FLAIR magnetic resonance.
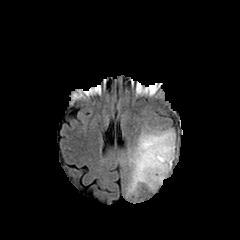
T1-weighted magnetic resonance.
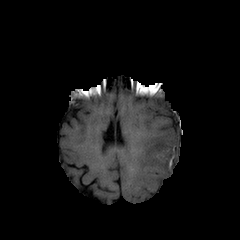
Post-contrast T1-weighted magnetic resonance.
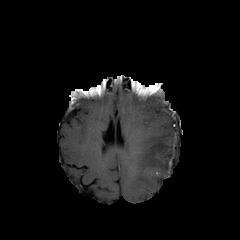
T2-weighted MR.
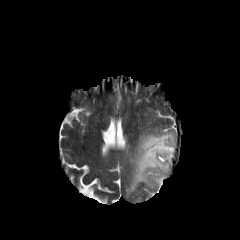
The edema appears at left=126, top=126, right=176, bottom=195.